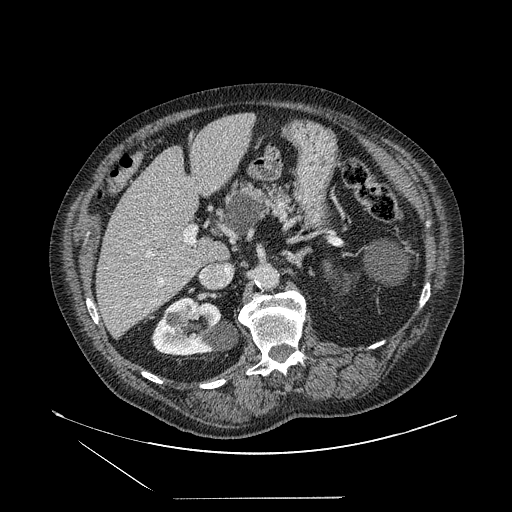
CT slice. {"pancreatic_tumor": ["[x1=225, y1=191, x2=259, y2=231]"], "pancreas": ["[x1=220, y1=180, x2=309, y2=235]"]}